CT | Abdomen

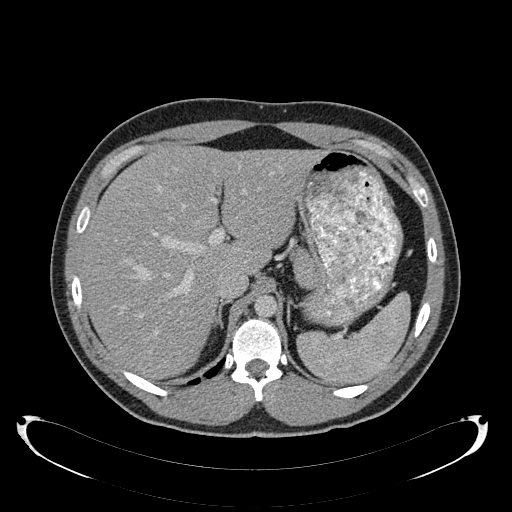

Liver — box(83, 145, 326, 379).